Computed tomography. Slice index 676. 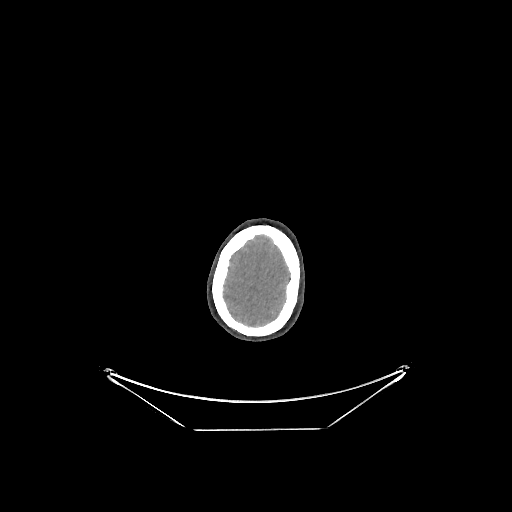
The brain is bounded by (223,235,290,326).